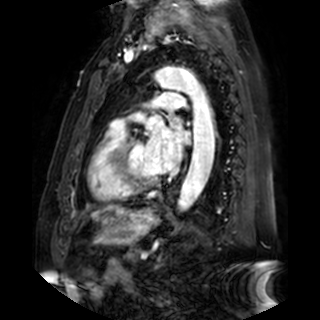
Magnetic resonance
Left atrium = [145, 117, 190, 173].